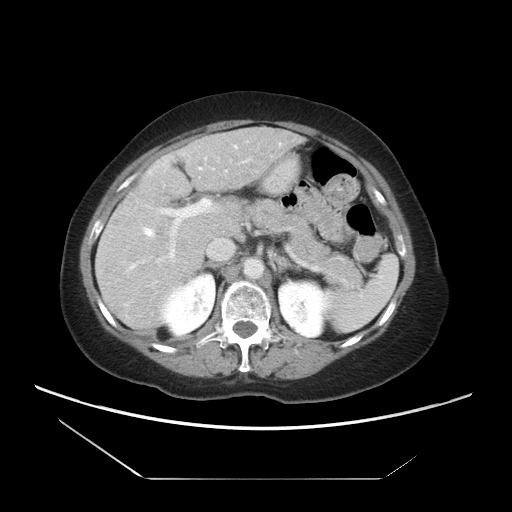 CT slice; Liver
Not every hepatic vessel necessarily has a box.
hepatic vessel: region(154, 281, 156, 282); region(143, 228, 154, 236); region(199, 167, 202, 169); region(127, 263, 135, 270); region(234, 145, 237, 148); region(157, 199, 210, 237); region(243, 159, 249, 162); region(159, 257, 163, 260); region(125, 304, 127, 305); region(168, 240, 174, 261); region(142, 260, 144, 263)